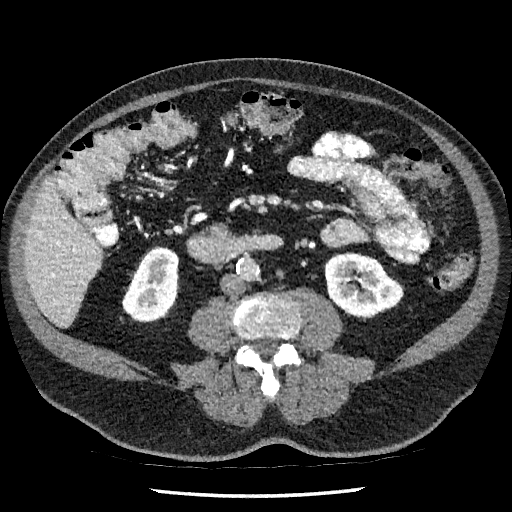

CT
<segmentation>
  <kidney>(left=325, top=254, right=402, bottom=316), (left=123, top=250, right=177, bottom=320)</kidney>
  <liver>(left=25, top=180, right=102, bottom=327)</liver>
</segmentation>